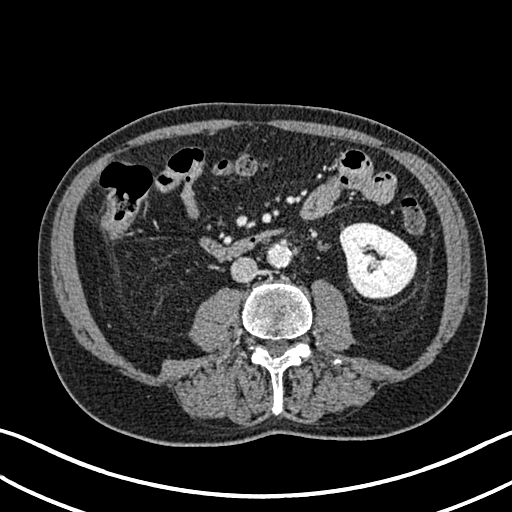
CT | Abdomen
The kidney appears at 340,223,416,297.